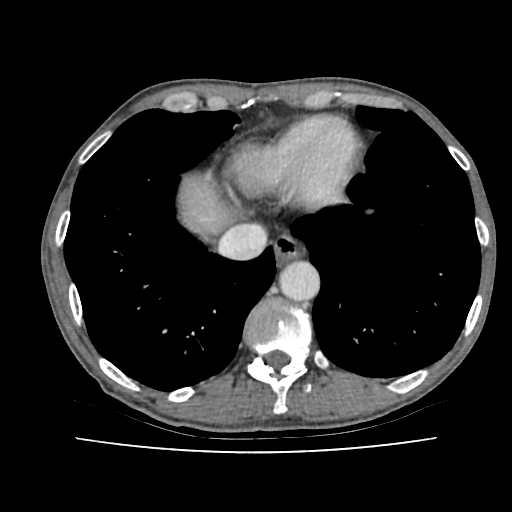 Computed tomography
Segmented structures:
* liver: {"x1": 351, "y1": 238, "x2": 360, "y2": 246}, {"x1": 182, "y1": 173, "x2": 215, "y2": 221}